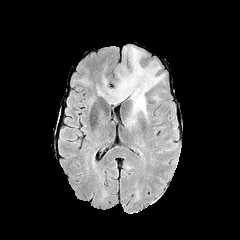
FLAIR MR.
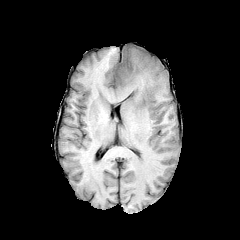
T1-weighted magnetic resonance of the same slice.
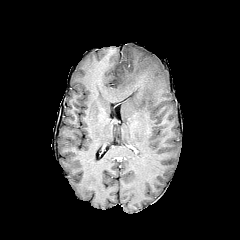
Post-contrast T1-weighted MR.
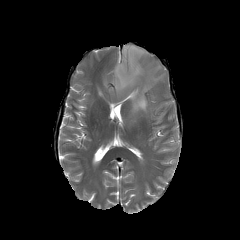
T2-weighted MRI of the same slice.
Head
{
  "edema": [
    "rect(106, 46, 164, 122)"
  ]
}